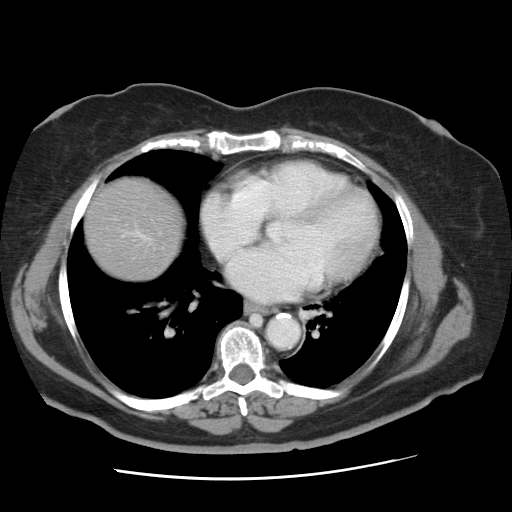
CT scan slice; Abdomen

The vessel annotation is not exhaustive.
Hepatic vessel = box(129, 229, 148, 238).